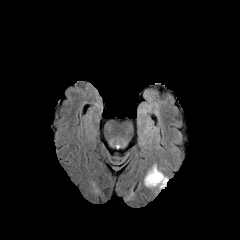
FLAIR magnetic resonance.
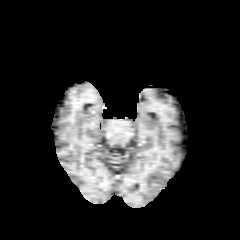
T1-weighted MR image.
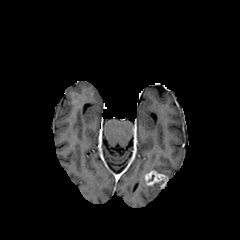
Same slice, post-contrast T1-weighted MR image.
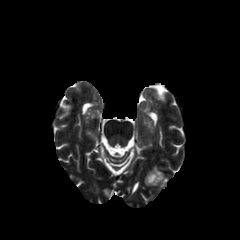
T2-weighted MR of the same slice.
240x240 px. Head.
Annotated regions:
• edema: x1=143 y1=178 x2=164 y2=191, x1=144 y1=163 x2=164 y2=175
• enhancing tumor: x1=144 y1=170 x2=167 y2=187